Head, Slice 78 of 155
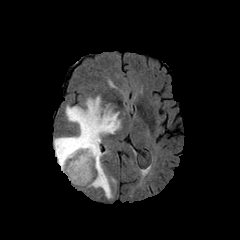
FLAIR MR.
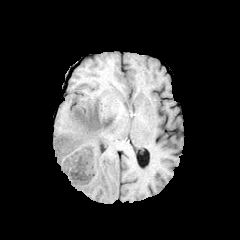
T1-weighted magnetic resonance.
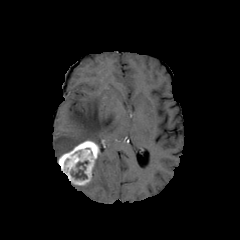
Post-contrast T1-weighted MR image of the same slice.
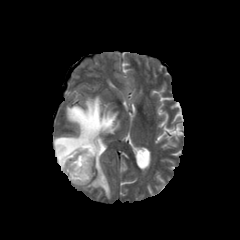
T2-weighted MR.
Non-enhancing tumor core at bbox=[71, 170, 87, 178].
Enhancing tumor at bbox=[58, 141, 99, 186].
Edema at bbox=[54, 96, 120, 160]; bbox=[87, 152, 116, 198].